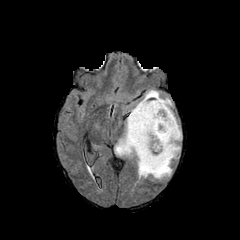
FLAIR MRI.
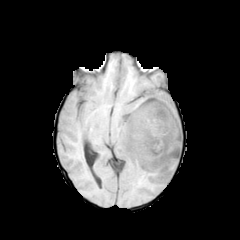
Same slice, T1-weighted magnetic resonance.
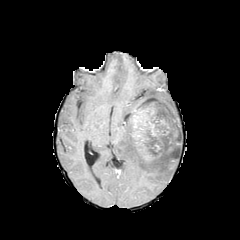
Post-contrast T1-weighted MRI of the same slice.
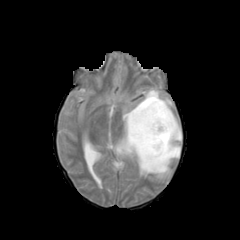
T2-weighted MR image.
Image size 240x240.
2 non-enhancing tumor core regions are bounded by 132 96 179 161, 128 110 133 135. The enhancing tumor is at 130 107 155 144. The edema is located at 114 88 181 179.